FLAIR magnetic resonance.
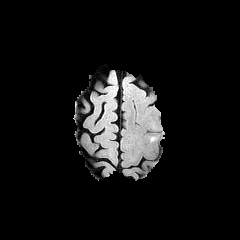
T1-weighted magnetic resonance.
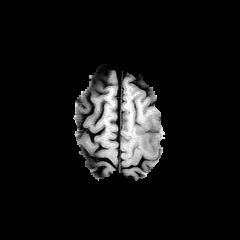
Post-contrast T1-weighted magnetic resonance.
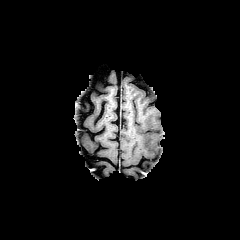
T2-weighted MR image.
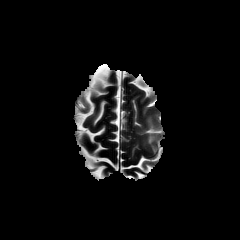
Brain.
Edema at 148,119,159,142.